Head, 240x240
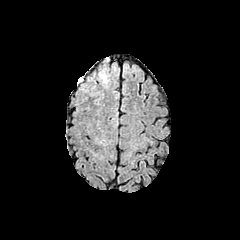
FLAIR MRI.
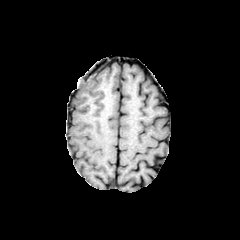
Same slice, T1-weighted MR.
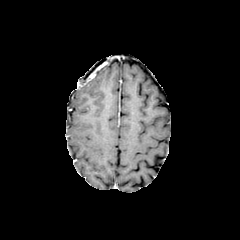
Post-contrast T1-weighted MR image.
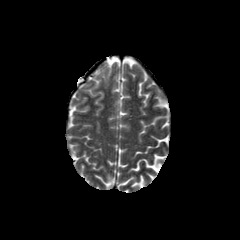
Same slice, T2-weighted MR.
<segmentation>
  <edema>100:72:107:81</edema>
</segmentation>